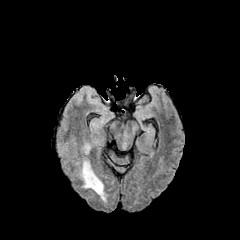
FLAIR magnetic resonance.
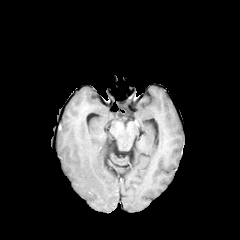
T1-weighted MRI of the same slice.
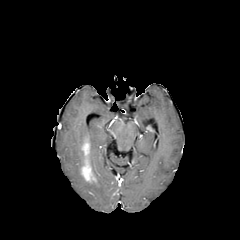
Post-contrast T1-weighted MRI.
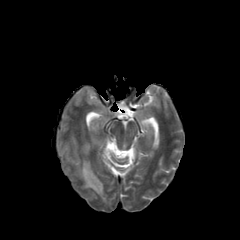
T2-weighted MR image.
Image size 240x240; Brain
{"enhancing_tumor": ["left=82, top=161, right=96, bottom=182", "left=82, top=143, right=90, bottom=154"], "edema": ["left=92, top=119, right=107, bottom=128", "left=79, top=155, right=106, bottom=202"]}